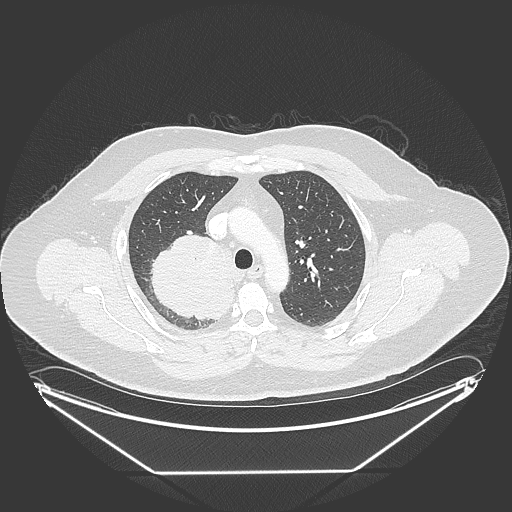
CT, Image size 512x512, Lung

The lung tumor lies within [149, 234, 243, 324].